FLAIR MR.
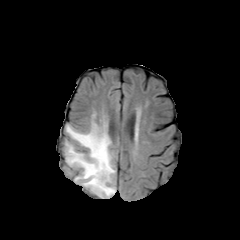
T1-weighted MRI.
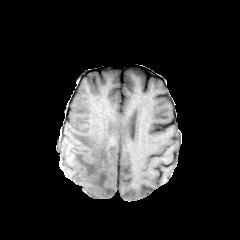
Post-contrast T1-weighted magnetic resonance.
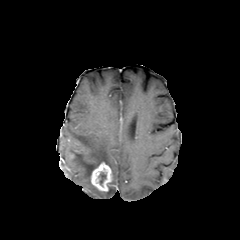
T2-weighted MR image.
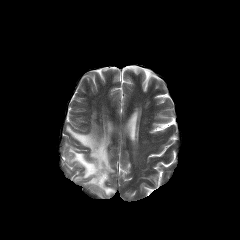
240x240.
Annotated regions:
* non-enhancing tumor core: box(88, 164, 97, 176)
* enhancing tumor: box(90, 162, 111, 191)
* edema: box(63, 114, 115, 197)